Image width 351 mm | Computed tomography

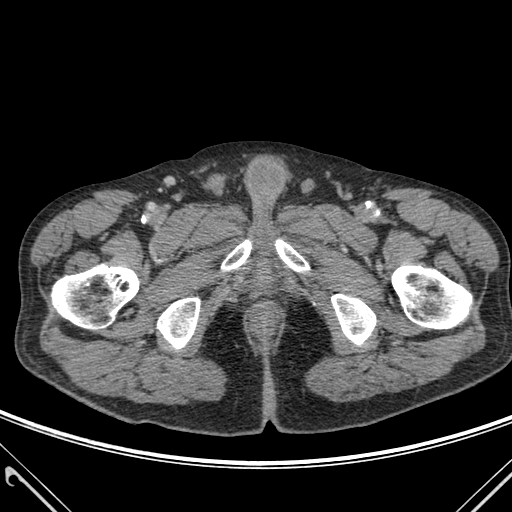
bone: left=157, top=298, right=199, bottom=348; left=275, top=239, right=309, bottom=271; left=51, top=264, right=138, bottom=328; left=221, top=240, right=251, bottom=270; left=331, top=294, right=376, bottom=344; left=392, top=265, right=471, bottom=328